Medial temporal lobe; Magnetic resonance

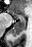
Posterior hippocampus: bounding box <bbox>11, 20, 25, 35</bbox>.
Anterior hippocampus: bounding box <bbox>9, 10, 25, 19</bbox>.